CT scan slice
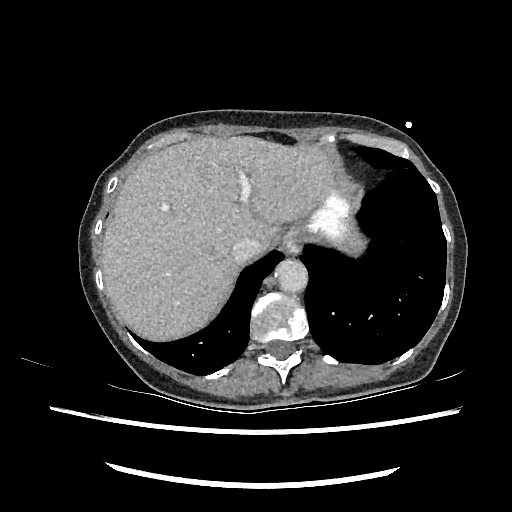

Liver = rect(103, 136, 334, 337).